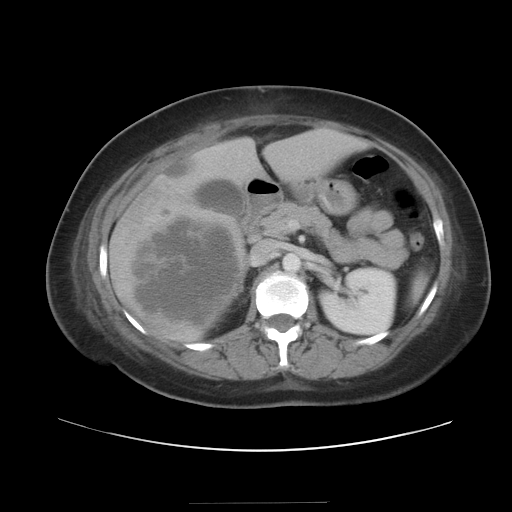

512x512. CT image.
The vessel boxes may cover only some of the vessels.
{
  "liver_tumor": [
    "135, 221, 243, 330"
  ]
}